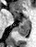

MR image
posterior_hippocampus:
  - 17 22 30 35
anterior_hippocampus:
  - 13 13 18 17
  - 21 17 28 21